CT slice 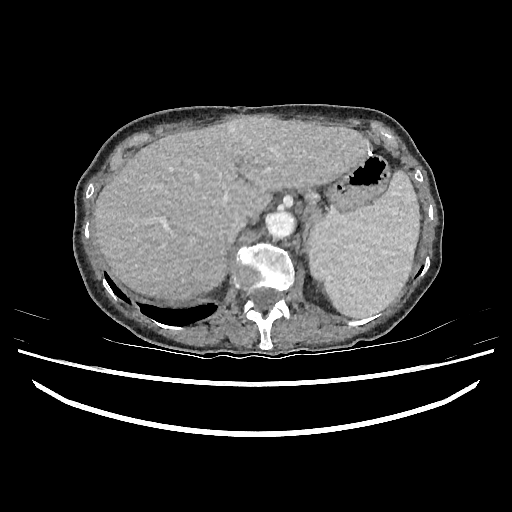

liver: (x1=95, y1=116, x2=369, y2=299)